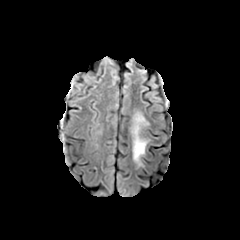
FLAIR MR image.
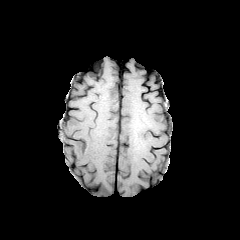
T1-weighted magnetic resonance.
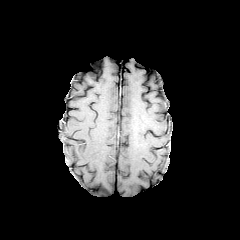
Post-contrast T1-weighted MRI of the same slice.
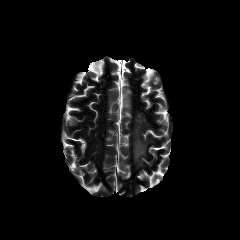
T2-weighted MRI.
240x240 px.
Edema — [x1=133, y1=139, x2=145, y2=161].